Head, Slice index 75
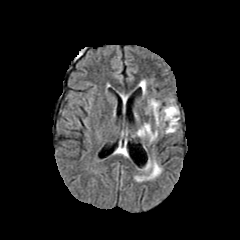
FLAIR MRI.
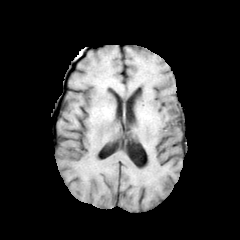
T1-weighted MRI of the same slice.
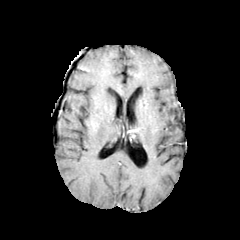
Post-contrast T1-weighted MR of the same slice.
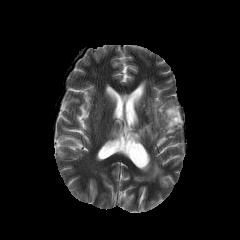
T2-weighted magnetic resonance.
Edema: (left=139, top=81, right=145, bottom=95), (left=148, top=99, right=179, bottom=133), (left=147, top=163, right=161, bottom=178), (left=137, top=123, right=156, bottom=138).